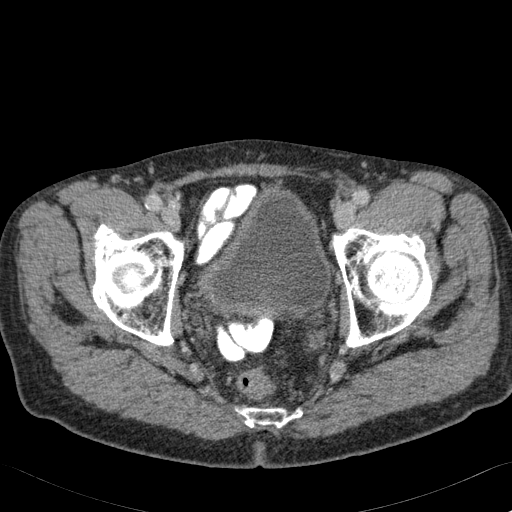 CT.
{"urinary_bladder": ["box=[200, 195, 331, 314]"]}